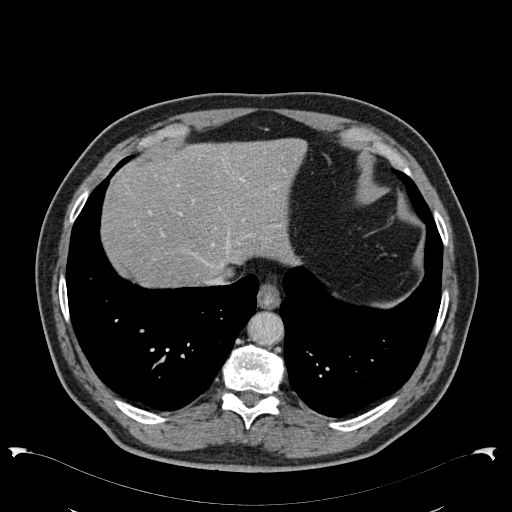
Computed tomography. 512x512 px.

{
  "liver": [
    "box=[102, 139, 307, 285]"
  ]
}